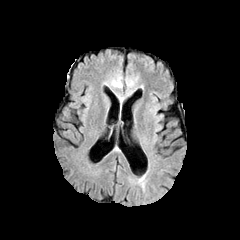
FLAIR MRI.
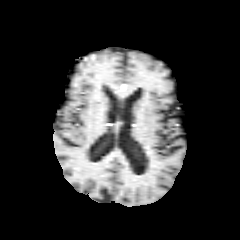
T1-weighted MR image of the same slice.
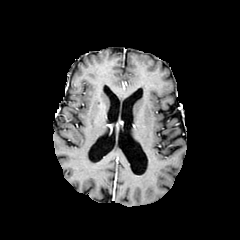
Post-contrast T1-weighted MR image.
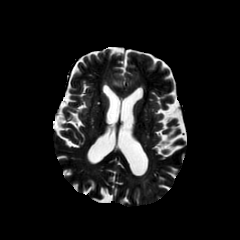
T2-weighted MR image.
Head; 240x240
The edema appears at bbox(138, 174, 146, 189).